FLAIR MR.
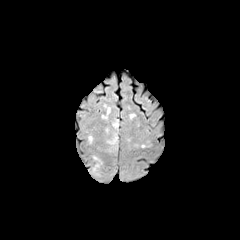
T1-weighted MR image.
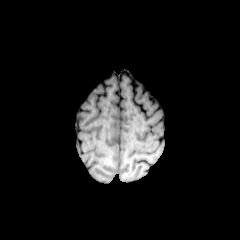
Post-contrast T1-weighted MR.
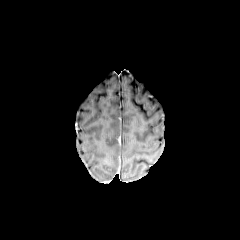
T2-weighted MRI.
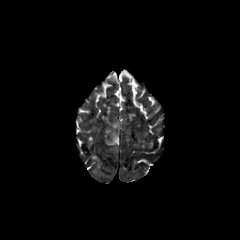
Findings:
* edema: (x1=107, y1=132, x2=117, y2=145)